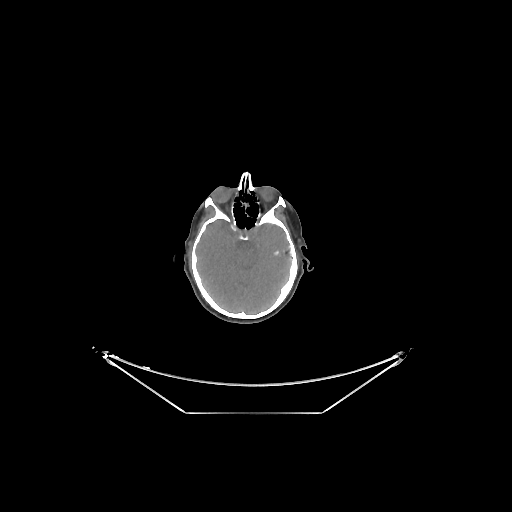
Computed tomography
* brain: box=[196, 219, 292, 314]